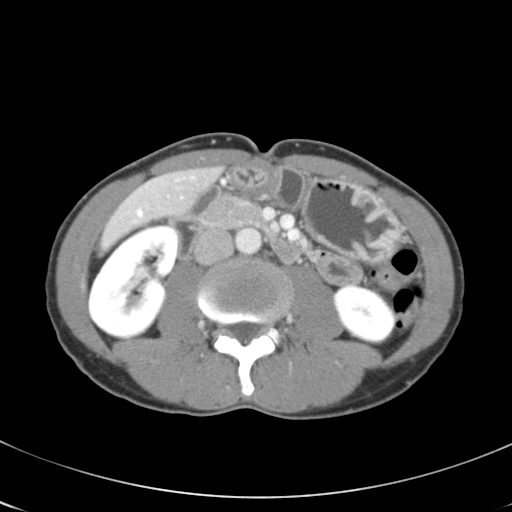

512x512 | CT scan slice
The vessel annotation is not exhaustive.
hepatic_vessel:
  - [181,196,183,198]
  - [192,176,194,178]
  - [138,210,142,218]